FLAIR magnetic resonance.
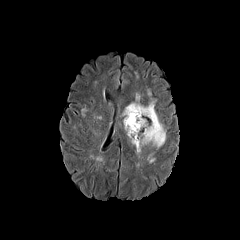
T1-weighted MRI.
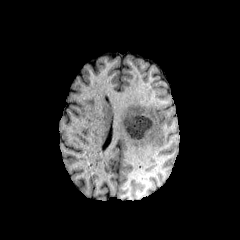
Post-contrast T1-weighted MR.
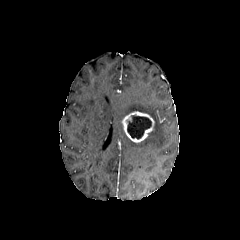
T2-weighted MR image.
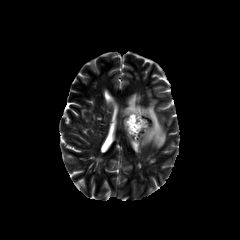
240x240
non-enhancing_tumor_core:
  - bbox=[126, 115, 151, 138]
edema:
  - bbox=[122, 102, 165, 154]
enhancing_tumor:
  - bbox=[122, 111, 154, 143]